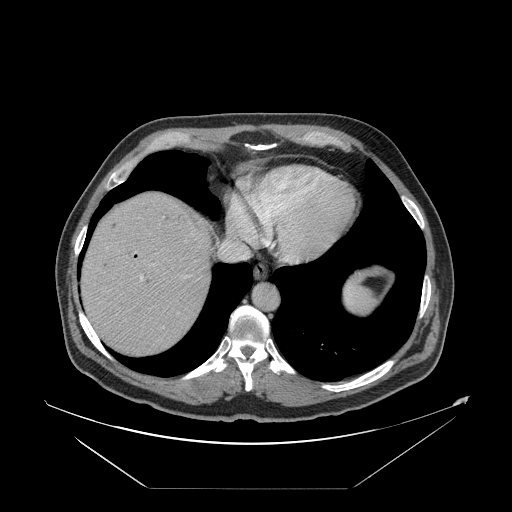 CT image
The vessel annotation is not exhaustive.
Hepatic vessel at (x1=182, y1=276, x2=187, y2=278), (x1=92, y1=329, x2=93, y2=331), (x1=238, y1=228, x2=254, y2=242), (x1=140, y1=275, x2=142, y2=280), (x1=89, y1=324, x2=90, y2=326), (x1=220, y1=243, x2=248, y2=259), (x1=133, y1=252, x2=135, y2=253).